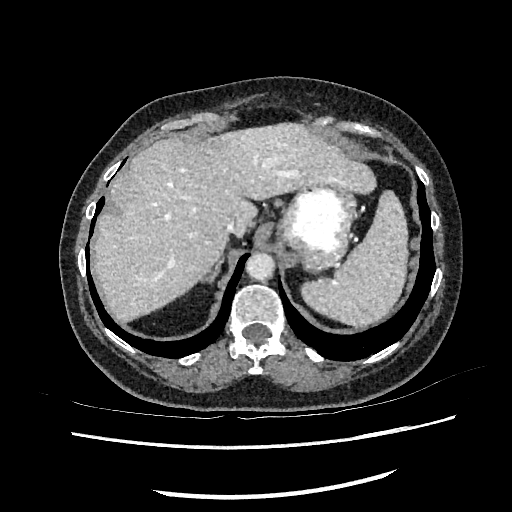
CT
The liver lies within (93, 123, 374, 320).